Head; Slice index 89
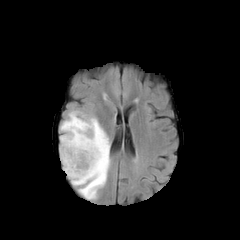
FLAIR MR image.
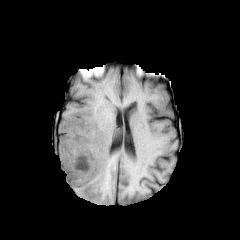
T1-weighted MR of the same slice.
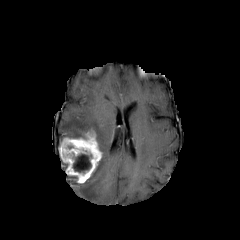
Post-contrast T1-weighted magnetic resonance.
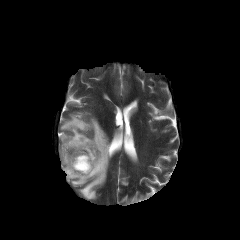
T2-weighted MR image.
The non-enhancing tumor core appears at {"x1": 73, "y1": 155, "x2": 90, "y2": 171}. The edema appears at {"x1": 60, "y1": 111, "x2": 110, "y2": 199}. The enhancing tumor appears at {"x1": 59, "y1": 133, "x2": 103, "y2": 185}.